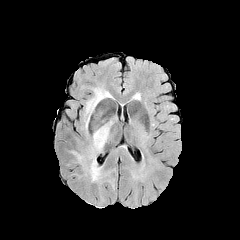
FLAIR MR image.
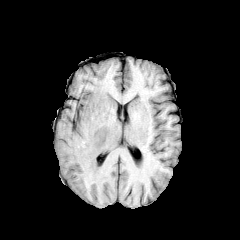
T1-weighted MR image.
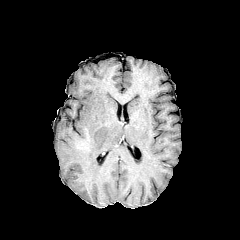
Post-contrast T1-weighted MR image.
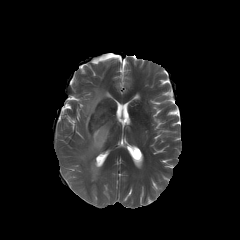
T2-weighted MRI.
240x240 | Head
2 edema regions are bounded by 74,121,112,182; 83,86,114,132.